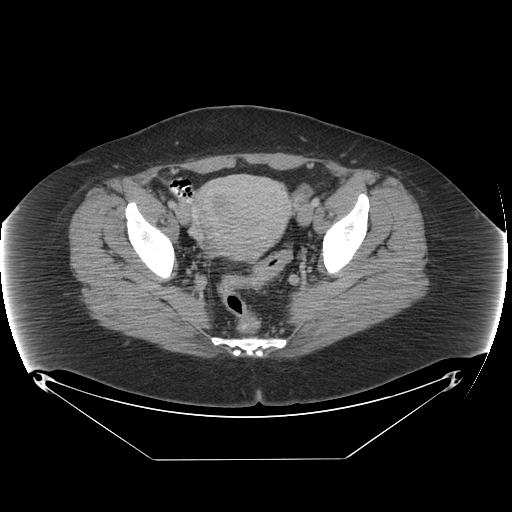 512x512 px; CT image

Colon tumor — 248 250 292 290.